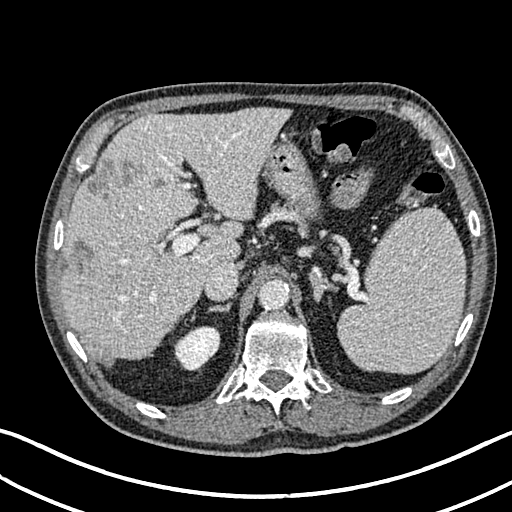

512x512 px; CT slice

4 hepatic lesion regions are located at (87,157,148,197), (102,348,111,357), (154,179,164,188), (72,239,93,275). The liver is at (63,107,290,365). The kidney is bounded by (176,327,219,369).